FLAIR magnetic resonance.
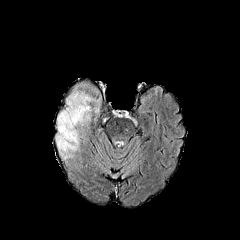
T1-weighted magnetic resonance.
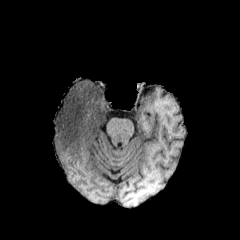
Post-contrast T1-weighted MR.
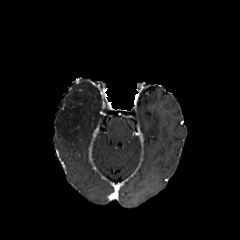
T2-weighted MR image.
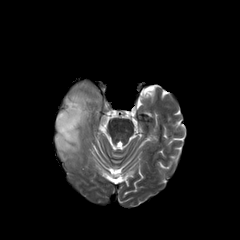
edema:
  - x1=55, y1=81, x2=102, y2=160